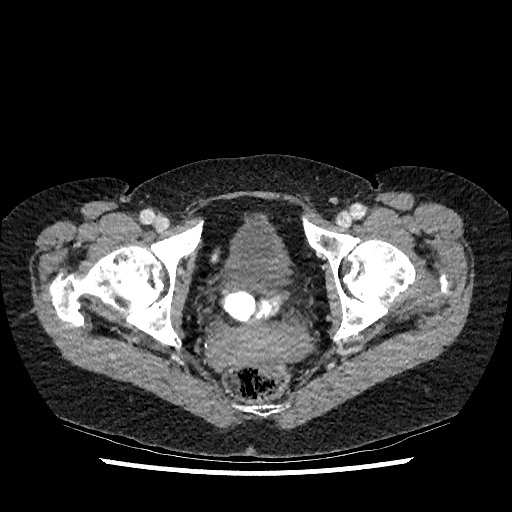 512x512. CT. Urinary bladder: 214, 211, 294, 293.